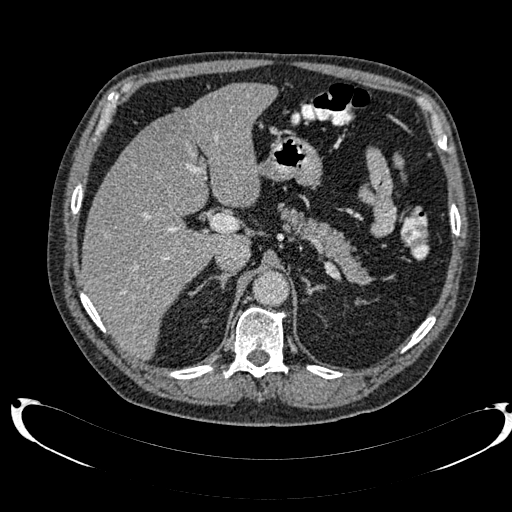

CT image; Abdomen
liver: [81,83,277,358] | focal liver lesion: [137,115,190,172]